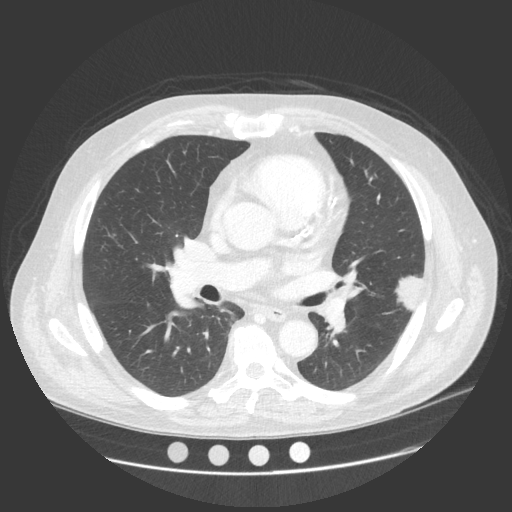 Chest | Image size 512x512 | Computed tomography
Lung tumor: bounding box rect(394, 273, 422, 311).